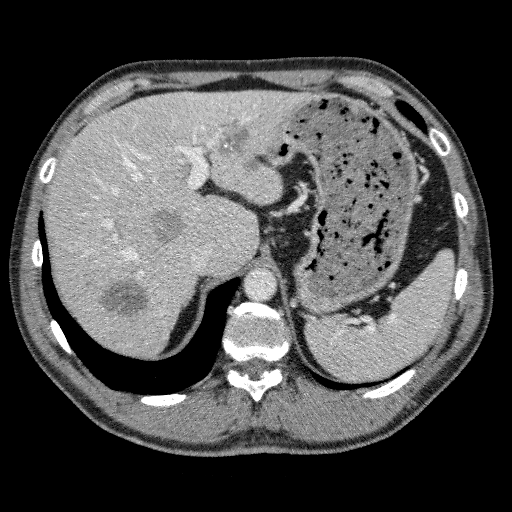

CT scan slice

Liver lesion — [x1=98, y1=279, x2=150, y2=320], [x1=242, y1=157, x2=258, y2=171], [x1=146, y1=206, x2=187, y2=245], [x1=113, y1=216, x2=128, y2=237], [x1=216, y1=120, x2=251, y2=157], [x1=83, y1=275, x2=96, y2=287].
Liver — [x1=46, y1=89, x2=310, y2=357].